Slice index 272; Field of view 496 mm wide, 0.80 mm slice spacing; CT image

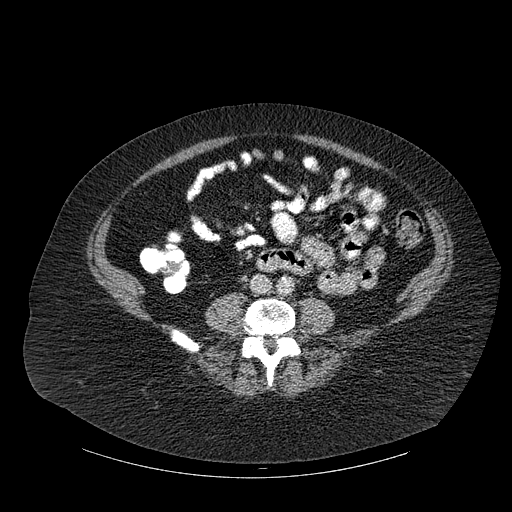

Segmented structures:
• bone: [172,330,198,351], [242,299,300,385]